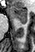

MRI slice | Hippocampus

The anterior hippocampus is at (x1=10, y1=7, x2=26, y2=21). The posterior hippocampus appears at (x1=20, y1=21, x2=25, y2=23).